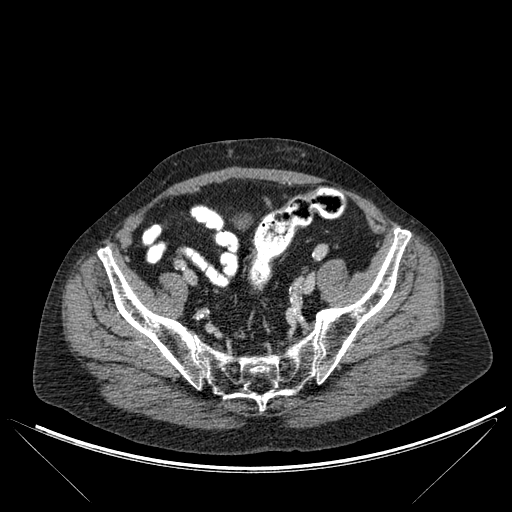

CT scan slice
bone:
  - 98,228,411,410